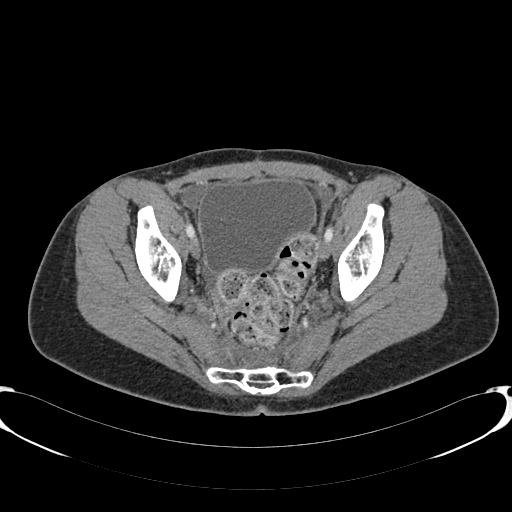
CT scan slice, Pelvis
The urinary bladder lies within {"x1": 200, "y1": 181, "x2": 313, "y2": 271}.